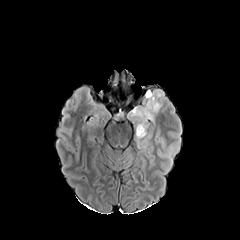
FLAIR MRI.
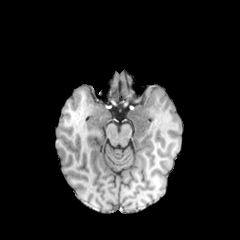
T1-weighted MRI.
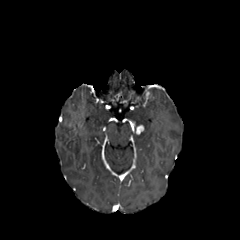
Post-contrast T1-weighted magnetic resonance.
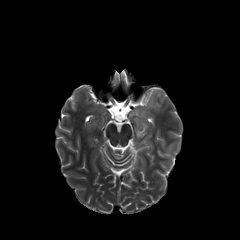
Same slice, T2-weighted MR.
Head.
{
  "edema": [
    "<box>128,93,161,152</box>"
  ],
  "enhancing_tumor": [
    "<box>136,125,144,135</box>"
  ]
}